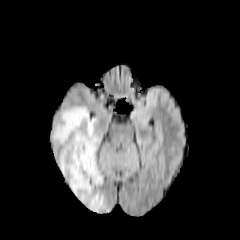
FLAIR MRI.
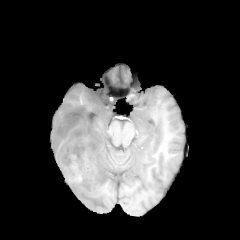
Same slice, T1-weighted MR image.
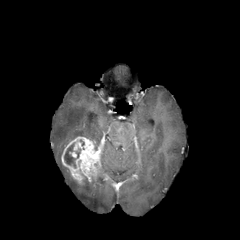
Post-contrast T1-weighted magnetic resonance of the same slice.
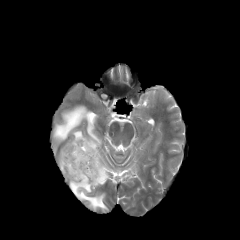
T2-weighted MRI.
Brain.
enhancing tumor: x1=61, y1=136, x2=107, y2=183 | edema: x1=51, y1=105, x2=107, y2=210 | non-enhancing tumor core: x1=97, y1=151, x2=102, y2=171; x1=83, y1=175, x2=102, y2=184; x1=63, y1=143, x2=79, y2=168